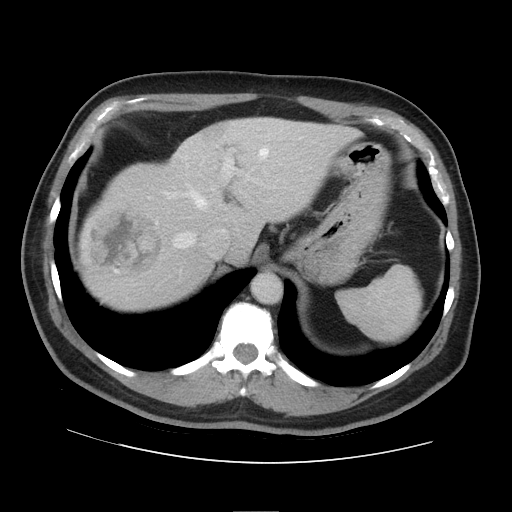
CT image | 512x512
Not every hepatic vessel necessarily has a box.
Findings:
• hepatic vessel: box=[185, 189, 207, 209]; box=[173, 232, 195, 247]; box=[225, 158, 231, 167]
• liver tumor: box=[86, 205, 164, 279]